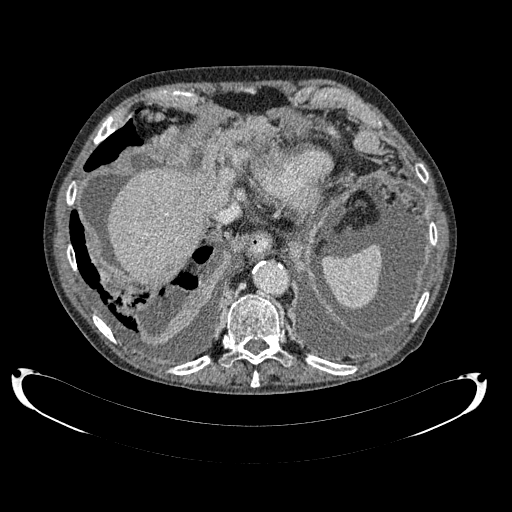 CT image | Image size 512x512
focal_liver_lesion:
  - <box>144,201,155,214</box>
liver:
  - <box>107,166,235,285</box>